240x240 | Slice 59/155
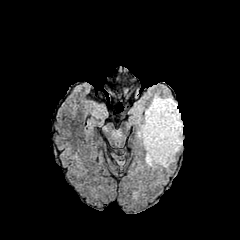
FLAIR MR image.
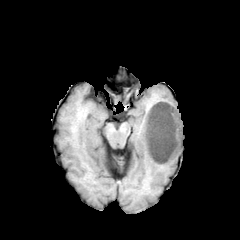
T1-weighted magnetic resonance.
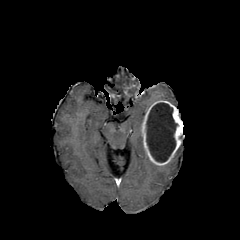
Post-contrast T1-weighted MR.
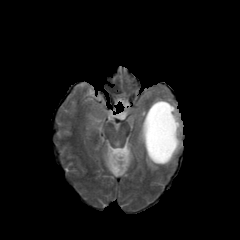
T2-weighted MR image of the same slice.
{"enhancing_tumor": ["left=141, top=100, right=184, bottom=165"], "non-enhancing_tumor_core": ["left=147, top=103, right=176, bottom=161"], "edema": ["left=151, top=94, right=177, bottom=107", "left=144, top=150, right=159, bottom=169", "left=137, top=120, right=142, bottom=146"]}